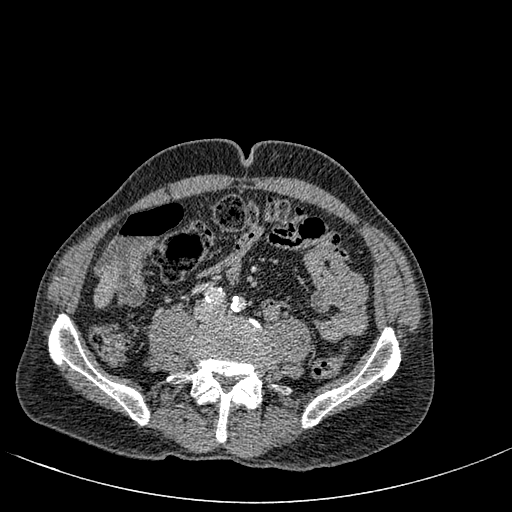 CT. Liver. The liver is at <box>95,267,115,307</box>.